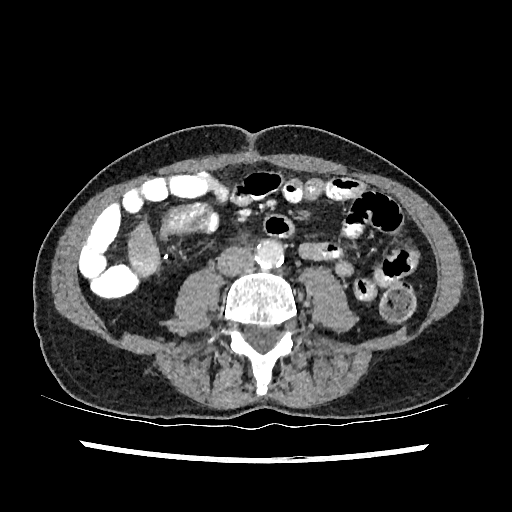 Liver | CT image
Segmented structures:
* liver: (left=129, top=220, right=158, bottom=277)